FLAIR MR image.
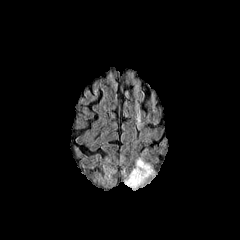
T1-weighted MR image.
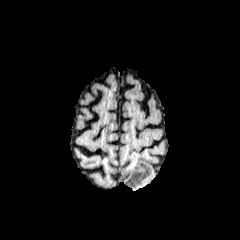
Post-contrast T1-weighted MR.
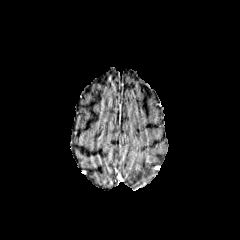
T2-weighted magnetic resonance.
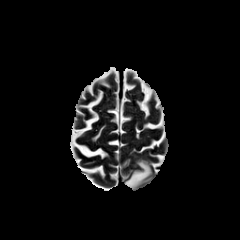
edema: box=[121, 158, 153, 190]